FLAIR MR.
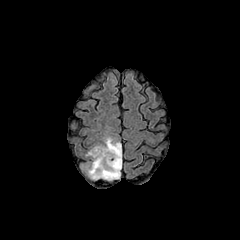
T1-weighted magnetic resonance.
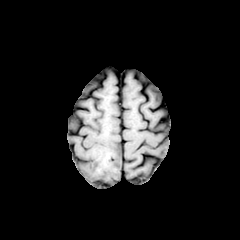
Post-contrast T1-weighted MRI.
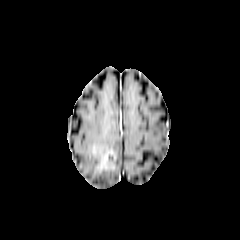
T2-weighted MR.
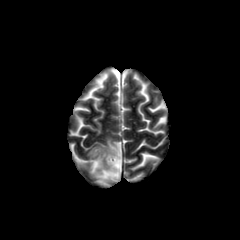
non-enhancing_tumor_core:
  - {"x1": 92, "y1": 146, "x2": 119, "y2": 172}
edema:
  - {"x1": 82, "y1": 135, "x2": 122, "y2": 181}
enhancing_tumor:
  - {"x1": 102, "y1": 152, "x2": 113, "y2": 166}